CT, Slice 49 of 144

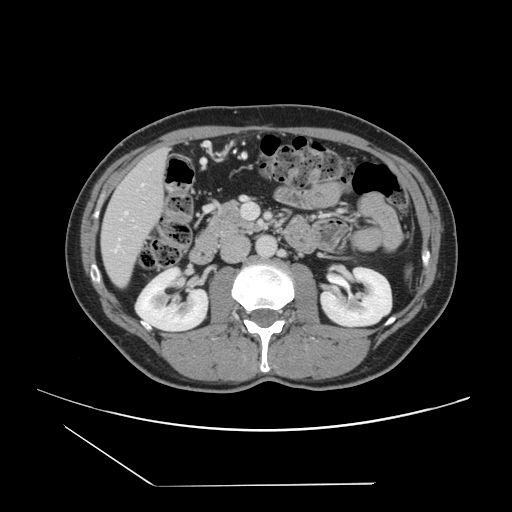
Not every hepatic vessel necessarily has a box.
Hepatic vessel at 135,226,136,227; 116,247,119,248.